Computed tomography. 512x512.
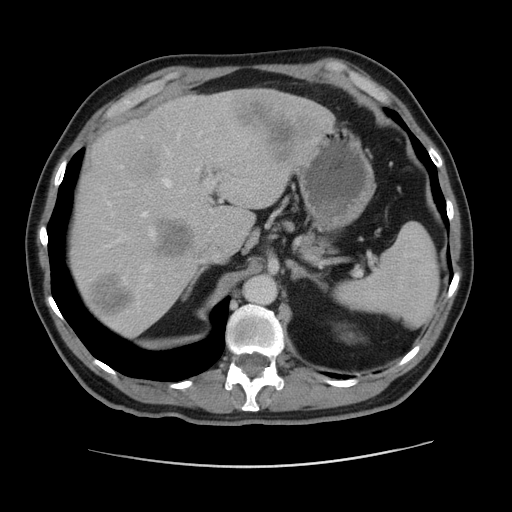 5 hepatic lesion regions appear at 237,98,269,126; 89,273,134,314; 265,117,316,162; 155,218,193,257; 141,153,162,174. The liver is at 68,88,330,333.